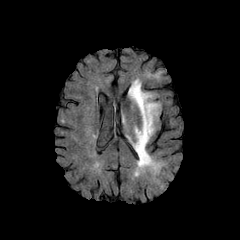
FLAIR MR image.
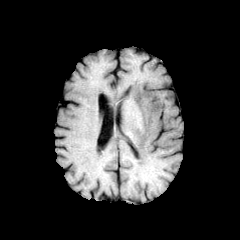
T1-weighted magnetic resonance.
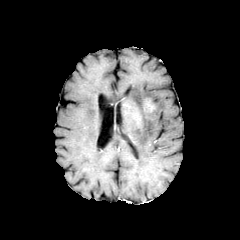
Same slice, post-contrast T1-weighted MRI.
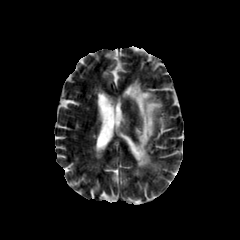
T2-weighted MR image.
Brain, 240x240
{"enhancing_tumor": ["x1=145, y1=101, x2=156, y2=112"], "edema": ["x1=126, y1=79, x2=161, y2=169"]}